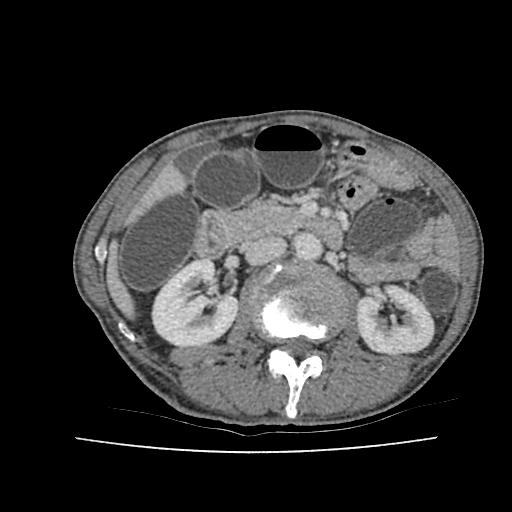
CT scan slice
<segmentation>
  <kidney>x1=153 y1=259 x2=237 y2=345, x1=358 y1=287 x2=433 y2=353</kidney>
  <liver>x1=110 y1=249 x2=131 y2=310, x1=141 y1=168 x2=180 y2=209</liver>
</segmentation>